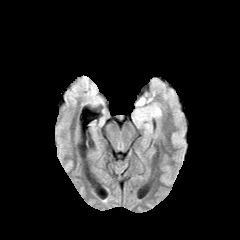
FLAIR MR.
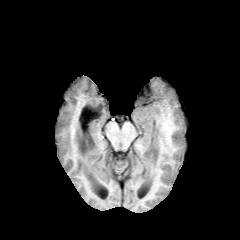
T1-weighted MRI of the same slice.
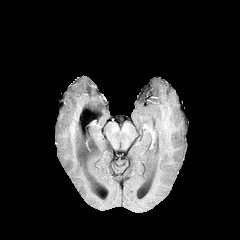
Same slice, post-contrast T1-weighted MR image.
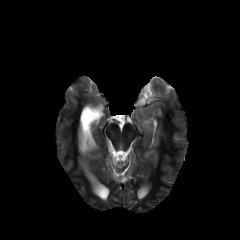
Same slice, T2-weighted MR image.
Head. Image size 240x240.
{
  "non-enhancing_tumor_core": [
    "[139,88,151,103]"
  ],
  "edema": [
    "[135,97,152,107]",
    "[136,105,163,121]"
  ]
}